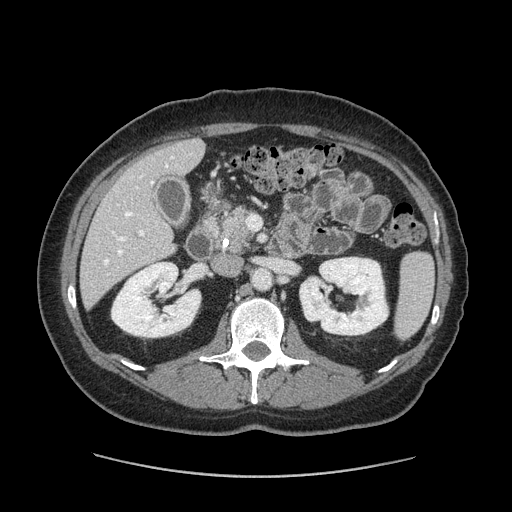

Computed tomography, Abdomen

Annotated regions:
* pancreas: bbox=[205, 208, 250, 252]
* pancreatic tumor: bbox=[225, 224, 248, 245]